CT slice
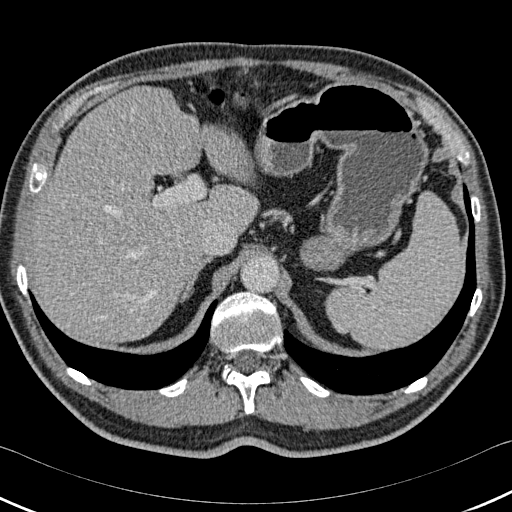
2 lung regions appear at <bbox>283, 183, 476, 395</bbox>, <bbox>28, 289, 217, 389</bbox>. The liver is bounded by <bbox>34, 86, 254, 342</bbox>. 11 bone regions are bounded by <bbox>469, 288, 481, 316</bbox>, <bbox>159, 379, 186, 396</bbox>, <bbox>67, 368, 90, 384</bbox>, <bbox>471, 196, 480, 221</bbox>, <bbox>29, 164, 46, 192</bbox>, <bbox>211, 292, 281, 352</bbox>, <bbox>404, 377, 427, 393</bbox>, <bbox>223, 365, 269, 413</bbox>, <bbox>457, 149, 469, 164</bbox>, <bbox>17, 265, 27, 294</bbox>, <bbox>300, 377, 329, 397</bbox>.